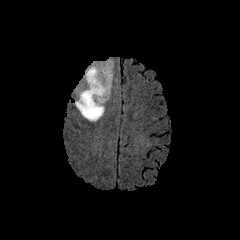
FLAIR MR.
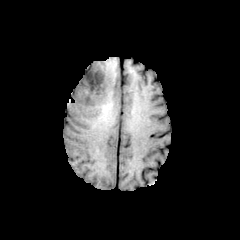
T1-weighted MR image of the same slice.
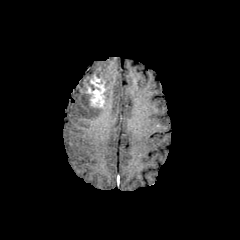
Post-contrast T1-weighted MR.
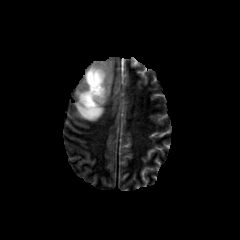
Same slice, T2-weighted magnetic resonance.
Segmented structures:
- edema: [x1=75, y1=90, x2=105, y2=121], [x1=84, y1=63, x2=112, y2=103]
- enhancing tumor: [x1=80, y1=69, x2=105, y2=107]